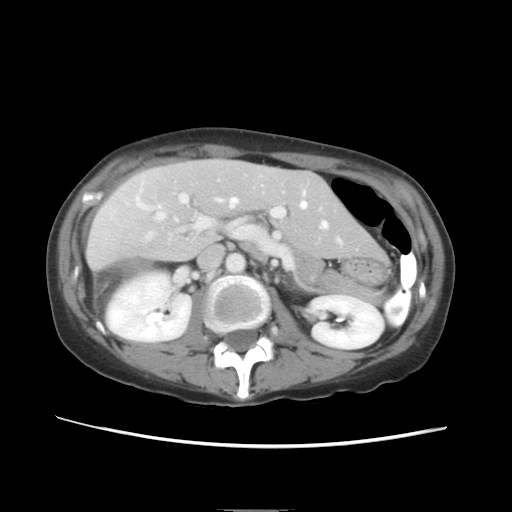

CT scan slice, Liver, 512x512
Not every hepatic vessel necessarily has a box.
Annotated regions:
* liver tumor: x1=115, y1=241, x2=145, y2=257
* hepatic vessel: x1=216, y1=198, x2=222, y2=201; x1=135, y1=196, x2=151, y2=208; x1=259, y1=237, x2=290, y2=262; x1=303, y1=191, x2=304, y2=194; x1=321, y1=221, x2=327, y2=227; x1=156, y1=205, x2=164, y2=219; x1=146, y1=231, x2=153, y2=238; x1=231, y1=222, x2=259, y2=237; x1=175, y1=218, x2=177, y2=219; x1=229, y1=197, x2=237, y2=206; x1=300, y1=200, x2=306, y2=207; x1=170, y1=216, x2=216, y2=236; x1=271, y1=207, x2=285, y2=217; x1=180, y1=193, x2=187, y2=201; x1=338, y1=238, x2=341, y2=242